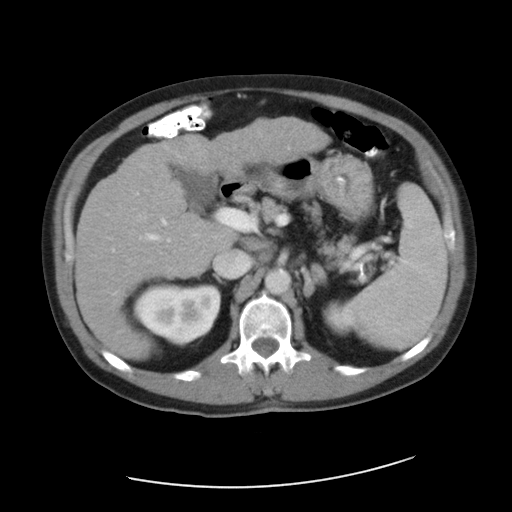
CT image
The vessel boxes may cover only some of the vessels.
hepatic vessel: (left=221, top=210, right=240, bottom=228), (left=146, top=233, right=159, bottom=239), (left=139, top=215, right=145, bottom=218), (left=193, top=234, right=198, bottom=236), (left=112, top=249, right=114, bottom=250), (left=140, top=236, right=142, bottom=238), (left=161, top=218, right=166, bottom=224), (left=167, top=239, right=169, bottom=241)